Head
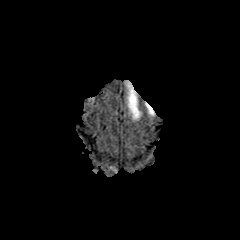
FLAIR magnetic resonance.
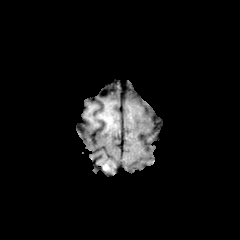
T1-weighted MR image of the same slice.
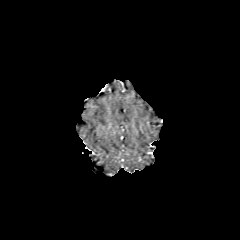
Same slice, post-contrast T1-weighted magnetic resonance.
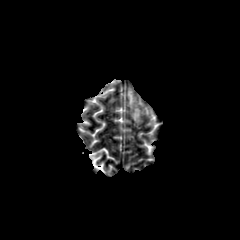
T2-weighted magnetic resonance of the same slice.
Segmented structures:
- edema: x1=128 y1=87 x2=139 y2=118